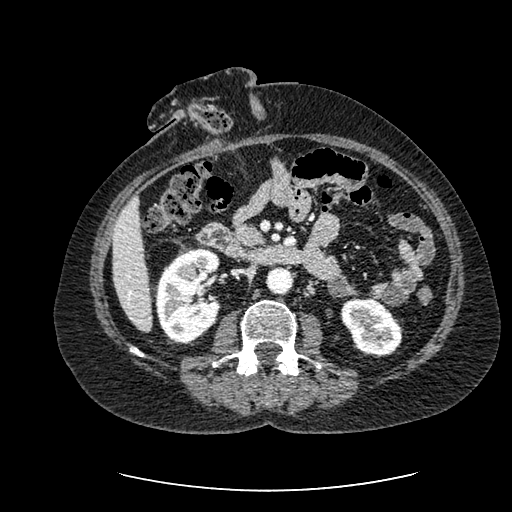 512x512, CT
<segmentation>
  <liver>bbox=[113, 195, 152, 331]</liver>
  <kidney>bbox=[341, 299, 401, 355]; bbox=[156, 249, 218, 342]</kidney>
</segmentation>